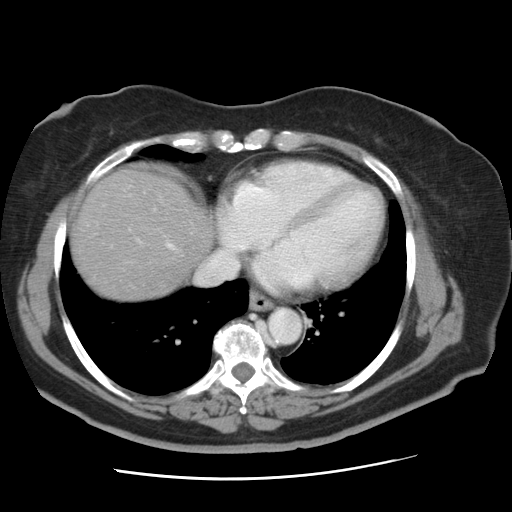

512x512, CT image, Liver

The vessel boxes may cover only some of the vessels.
Hepatic vessel — x1=166, y1=243, x2=173, y2=248; x1=197, y1=255, x2=229, y2=282.